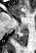 Image size 36x53, Magnetic resonance, Hippocampus

Segmented structures:
- posterior hippocampus: rect(15, 27, 27, 45)